Slice 31 of 574 | Image width 411 mm | 512x512 | Computed tomography 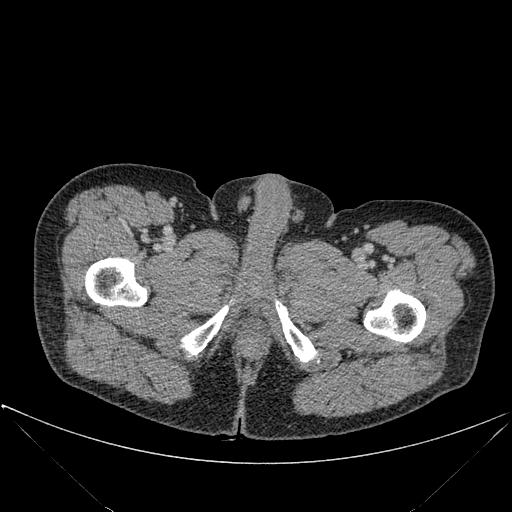 - bone: bbox=[364, 290, 425, 342]; bbox=[276, 301, 316, 361]; bbox=[85, 258, 146, 306]; bbox=[181, 305, 228, 356]